Field of view 400 mm wide, 0.80 mm slice spacing. Image size 512x512. Slice 153/836. CT. Pelvis.

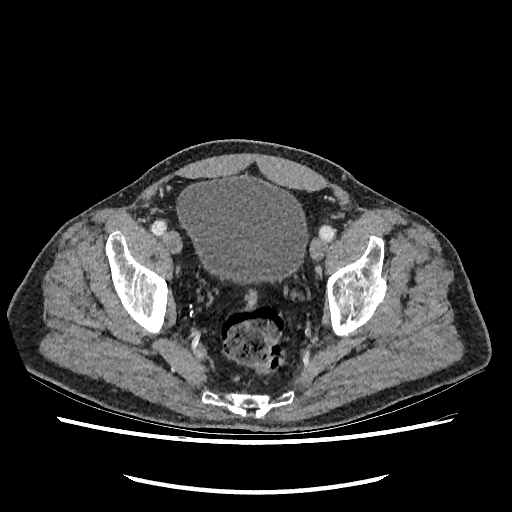

• urinary bladder: 177,175,308,283